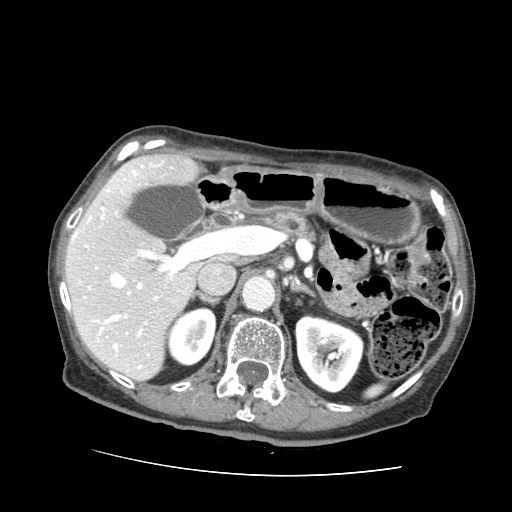 CT scan slice. 512x512. Segmented structures:
* pancreas: bbox=[262, 212, 320, 244]